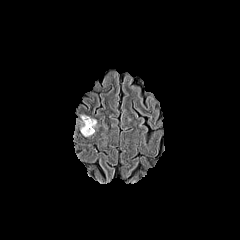
FLAIR MR image.
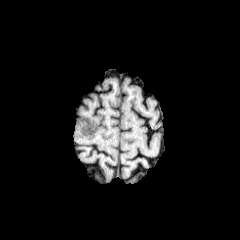
Same slice, T1-weighted MR image.
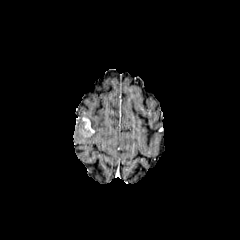
Post-contrast T1-weighted MR image.
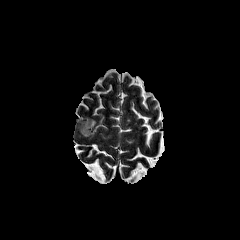
Same slice, T2-weighted magnetic resonance.
Head.
The enhancing tumor appears at bbox=[83, 117, 94, 132]. 2 edema regions are bounded by bbox=[76, 119, 84, 133]; bbox=[79, 114, 98, 131]. The non-enhancing tumor core lies within bbox=[81, 128, 93, 136].